FLAIR MR image.
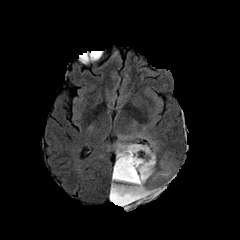
T1-weighted MR image.
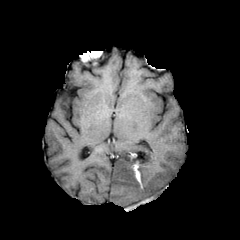
Post-contrast T1-weighted MR.
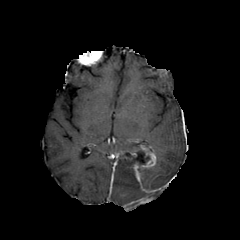
T2-weighted MR.
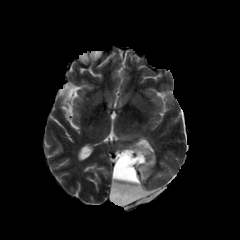
Brain
{"non-enhancing_tumor_core": ["left=110, top=148, right=159, bottom=209"], "edema": ["left=143, top=166, right=165, bottom=198", "left=116, top=143, right=139, bottom=152", "left=114, top=182, right=143, bottom=196"], "enhancing_tumor": ["left=136, top=196, right=147, bottom=203", "left=140, top=145, right=155, bottom=167", "left=133, top=164, right=142, bottom=182"]}